MRI. 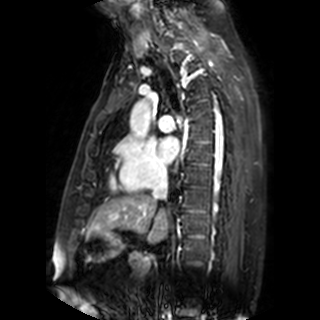
left_atrium:
  - x1=158, y1=137, x2=177, y2=162